FLAIR MR.
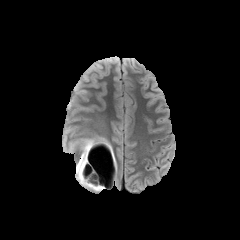
T1-weighted MR.
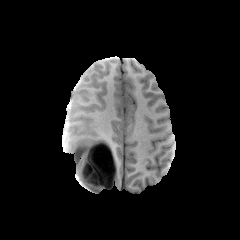
Post-contrast T1-weighted MR image.
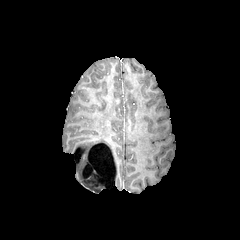
T2-weighted MR.
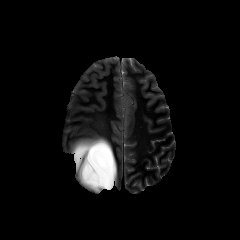
Brain
- edema: 72 137 108 154, 94 177 111 192, 76 154 93 190
- non-enhancing tumor core: 74 143 106 190